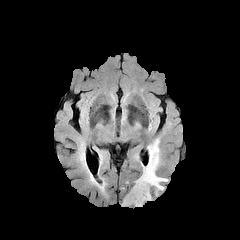
FLAIR MR image.
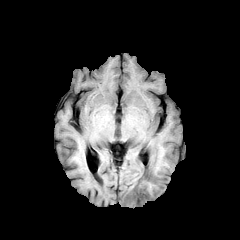
T1-weighted MR.
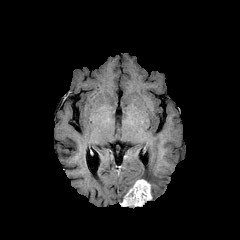
Post-contrast T1-weighted magnetic resonance.
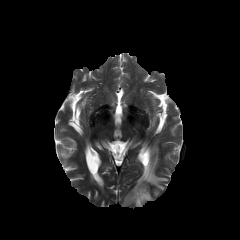
T2-weighted magnetic resonance.
The enhancing tumor is bounded by box=[121, 179, 151, 206]. The edema appears at box=[139, 138, 168, 195].